Hippocampus. MRI. 35x55 px.

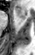 <segmentation>
  <anterior_hippocampus>l=15, t=8, r=25, b=19</anterior_hippocampus>
</segmentation>